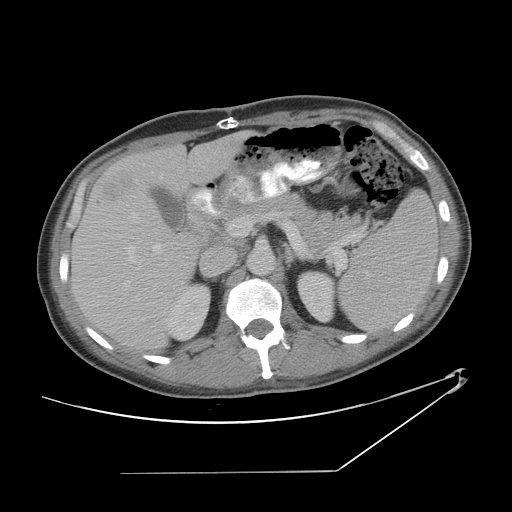

CT image. Liver. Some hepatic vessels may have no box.
Hepatic vessel = 128,247,141,263; 153,244,161,252; 150,171,153,173; 124,281,129,290; 133,214,138,218.
Liver tumor = 105,178,131,199.